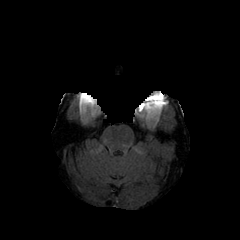
FLAIR MR image.
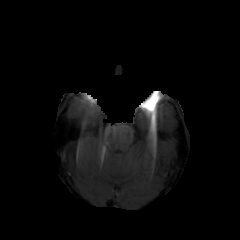
T1-weighted MR.
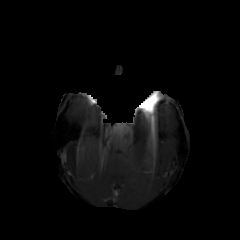
Post-contrast T1-weighted MRI.
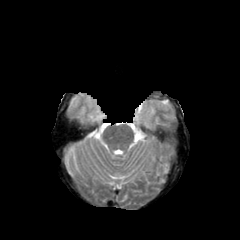
Same slice, T2-weighted MRI.
Head | Image size 240x240
enhancing tumor: <box>137,102,155,117</box> | non-enhancing tumor core: <box>139,97,157,109</box>, <box>146,94,167,123</box>